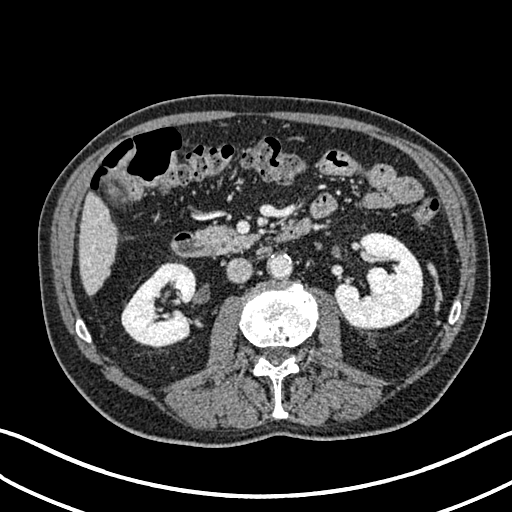 Image size 512x512 | Liver | CT
Annotated regions:
• liver: box=[79, 193, 117, 293]; box=[119, 151, 133, 166]
• kidney: box=[335, 233, 422, 327]; box=[122, 264, 195, 346]